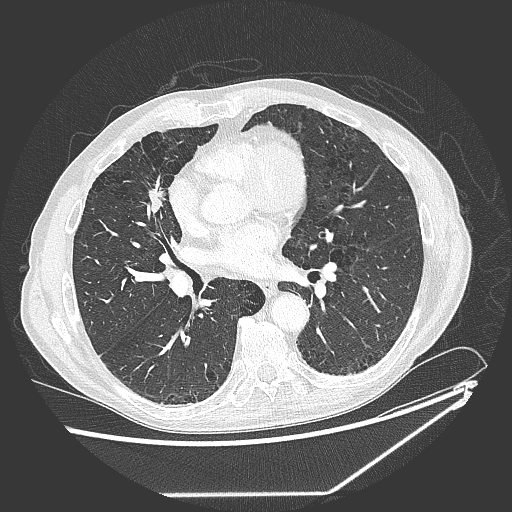 Chest. CT. 512x512. The lung tumor is bounded by 141,173,169,218.